Field of view 240 mm wide, 1.00 mm slice spacing. Slice index 77.
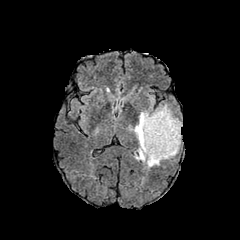
FLAIR magnetic resonance.
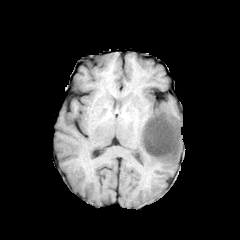
T1-weighted MR.
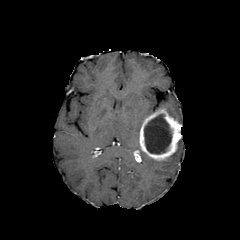
Post-contrast T1-weighted MR image of the same slice.
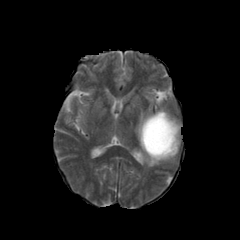
T2-weighted MRI.
Annotated regions:
• edema: 131 109 153 148, 140 153 162 169
• enhancing tumor: 139 106 182 161
• non-enhancing tumor core: 144 115 171 153